Slice index 469, Field of view 700 mm wide, 3.27 mm slice spacing, CT slice

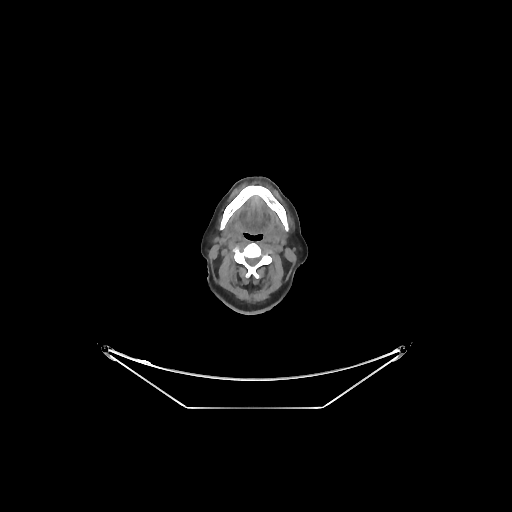
2 bone regions are bounded by [220,185,288,231], [234,243,271,277].